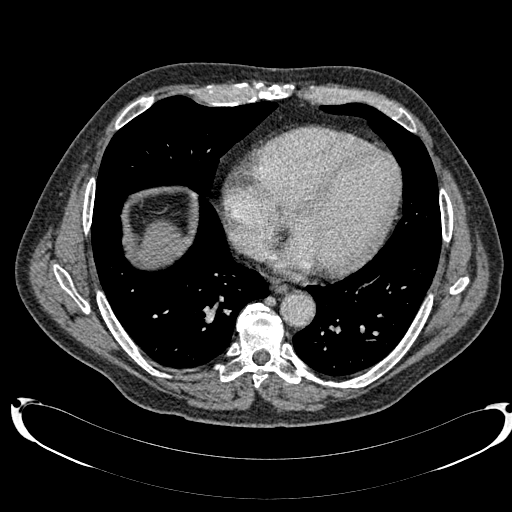 CT

liver: <bbox>142, 222, 183, 263</bbox>